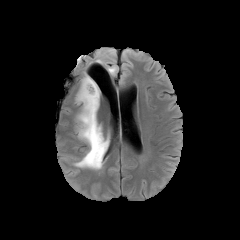
FLAIR MRI.
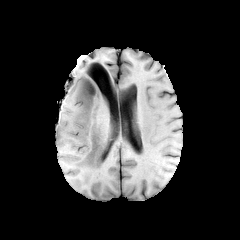
T1-weighted MRI of the same slice.
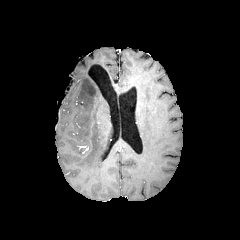
Post-contrast T1-weighted magnetic resonance of the same slice.
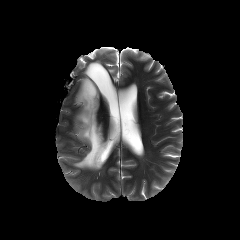
T2-weighted MR.
Brain
3 edema regions are bounded by 105 62 116 76, 73 75 109 169, 104 50 115 56. The non-enhancing tumor core lies within 84 82 93 95.